Head.
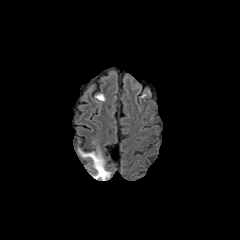
FLAIR magnetic resonance.
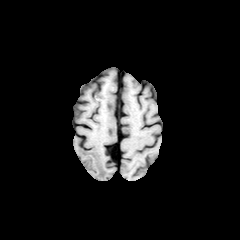
T1-weighted MR image.
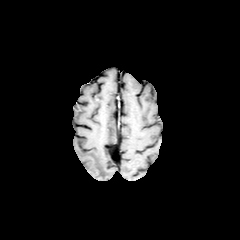
Same slice, post-contrast T1-weighted MR image.
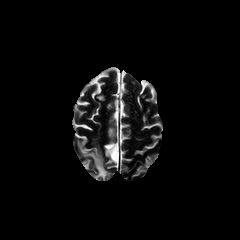
T2-weighted MRI.
Edema = {"x1": 79, "y1": 148, "x2": 109, "y2": 179}.